FLAIR MR image.
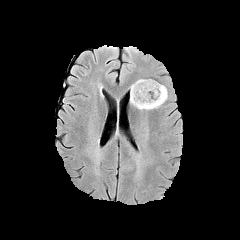
T1-weighted MRI.
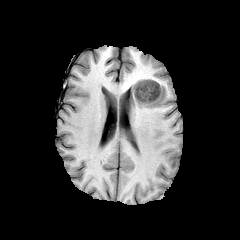
Post-contrast T1-weighted MR.
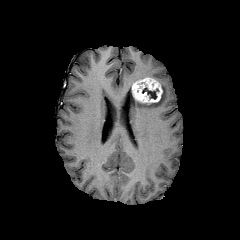
T2-weighted MR.
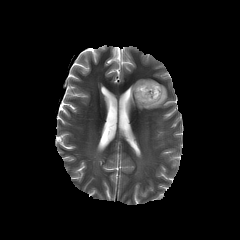
Findings:
- enhancing tumor: region(132, 77, 162, 102)
- non-enhancing tumor core: region(142, 85, 159, 100)
- edema: region(128, 85, 167, 109)